Slice 58 of 146. CT slice.
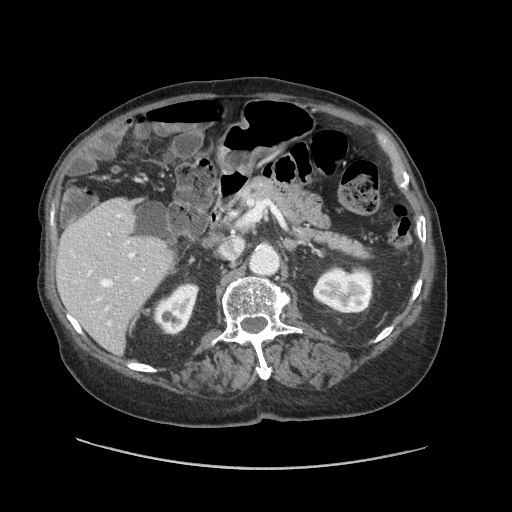 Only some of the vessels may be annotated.
Hepatic vessel — 233, 239, 242, 252; 101, 280, 111, 286; 221, 247, 233, 258.